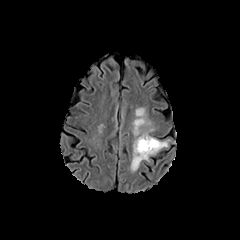
FLAIR MRI.
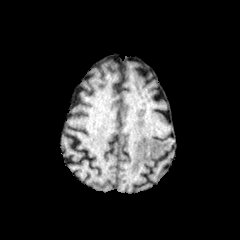
T1-weighted MRI.
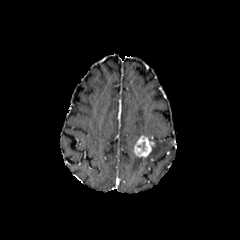
Post-contrast T1-weighted MR image of the same slice.
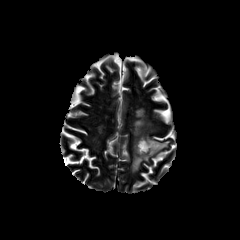
T2-weighted magnetic resonance.
Image size 240x240
Edema = (x1=130, y1=139, x2=171, y2=173), (x1=131, y1=108, x2=154, y2=147).
Enhancing tumor = (x1=133, y1=134, x2=154, y2=159).